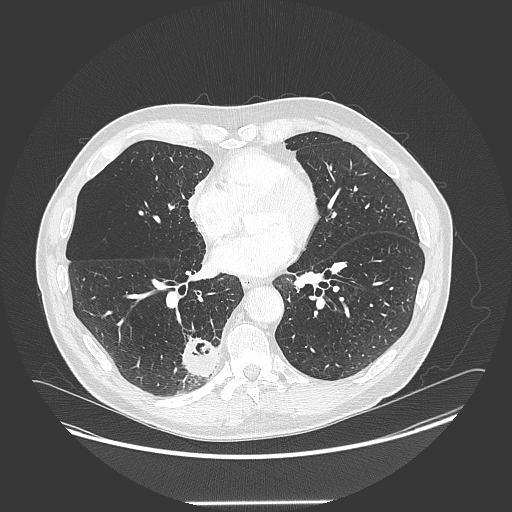
Computed tomography, 512x512 px
lung tumor: box(182, 338, 219, 379)